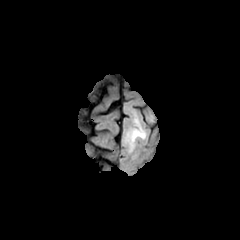
FLAIR MR image.
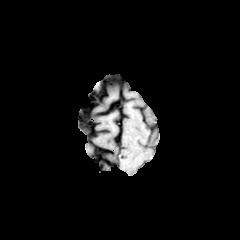
Same slice, T1-weighted MRI.
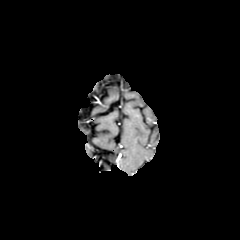
Post-contrast T1-weighted MRI.
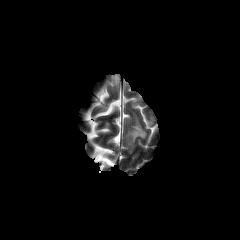
Same slice, T2-weighted magnetic resonance.
Head
The edema is bounded by left=124, top=115, right=146, bottom=151.